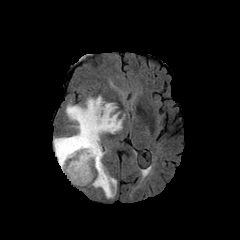
FLAIR magnetic resonance.
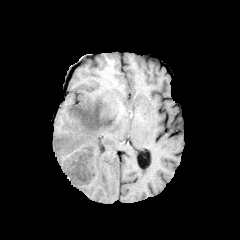
T1-weighted MR.
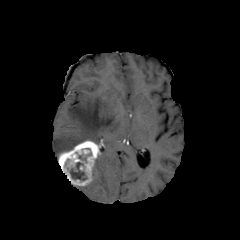
Post-contrast T1-weighted MRI.
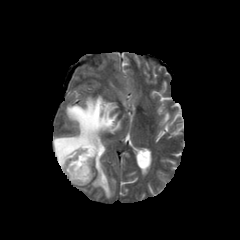
T2-weighted MRI.
Head
Enhancing tumor at box=[58, 140, 100, 186].
Edema at box=[53, 96, 122, 157]; box=[92, 147, 116, 198].
Non-enhancing tumor core at box=[70, 169, 86, 179].